FLAIR MRI.
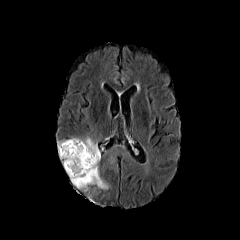
T1-weighted magnetic resonance.
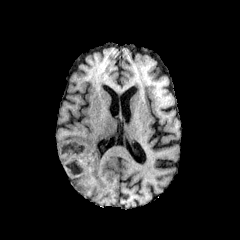
Post-contrast T1-weighted MR image.
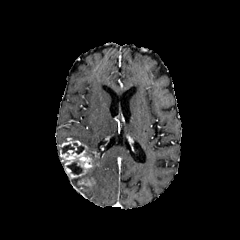
T2-weighted MRI.
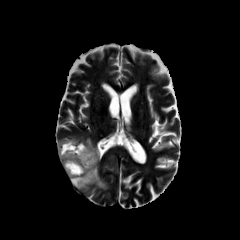
Brain
Non-enhancing tumor core — (66, 161, 83, 175), (61, 143, 84, 154).
Edema — (70, 165, 108, 192), (70, 136, 101, 160).
Enhancing tumor — (78, 177, 95, 186), (60, 140, 99, 178).